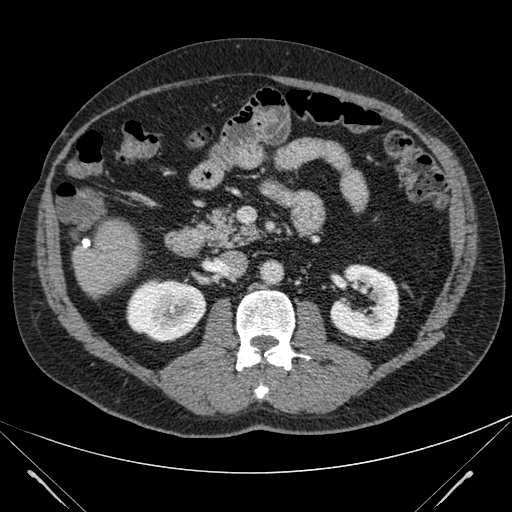 CT scan slice

<segmentation>
  <kidney>(128,281,204,340), (331,265,398,339)</kidney>
  <liver>(72,220,140,297)</liver>
</segmentation>